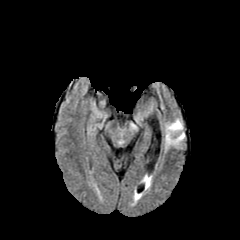
FLAIR MRI.
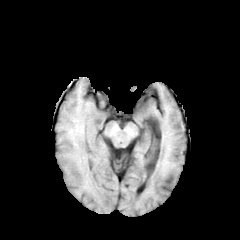
T1-weighted MR image of the same slice.
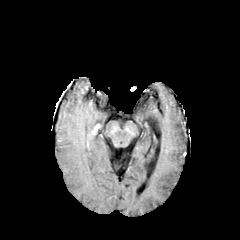
Post-contrast T1-weighted MRI.
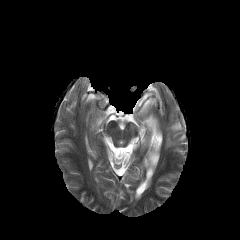
T2-weighted MRI.
Head | Image size 240x240
Edema = [x1=165, y1=119, x2=183, y2=147].